240x240; Slice 39/155
FLAIR MR image.
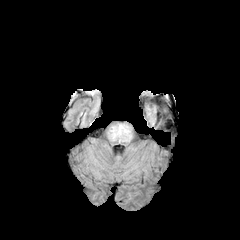
T1-weighted MRI.
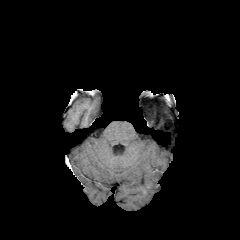
Post-contrast T1-weighted MR image.
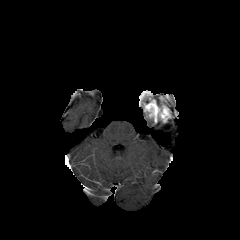
T2-weighted MR.
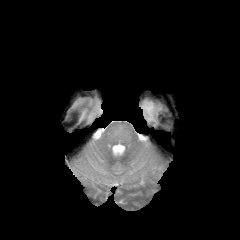
Enhancing tumor: 144, 102, 159, 118.